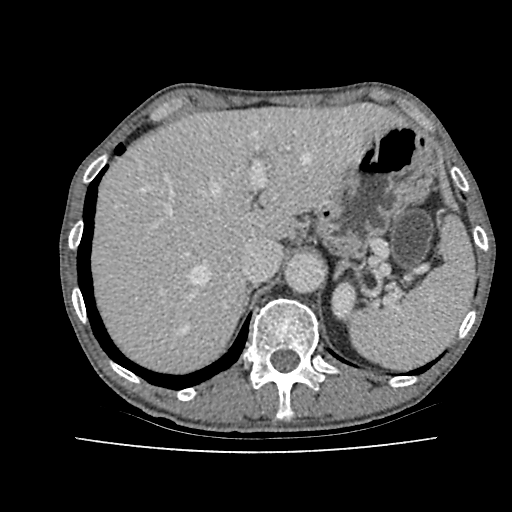
CT slice, Abdomen, 512x512
Kidney: bounding box x1=334 y1=286 x2=353 y2=315.
Liver: bounding box x1=90 y1=104 x2=402 y2=373.